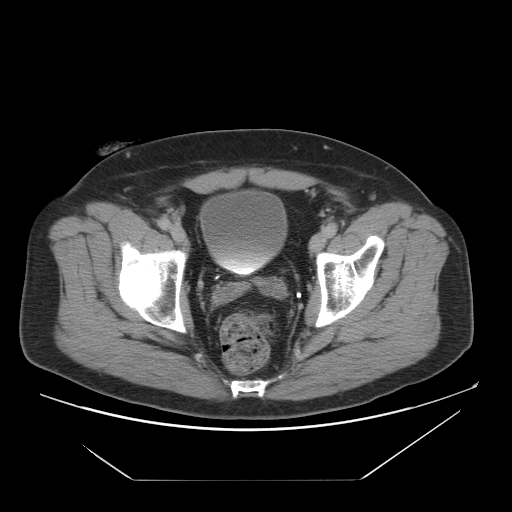 512x512 px | CT | Pelvis

<segmentation>
  <urinary_bladder>[202, 195, 284, 275]</urinary_bladder>
</segmentation>